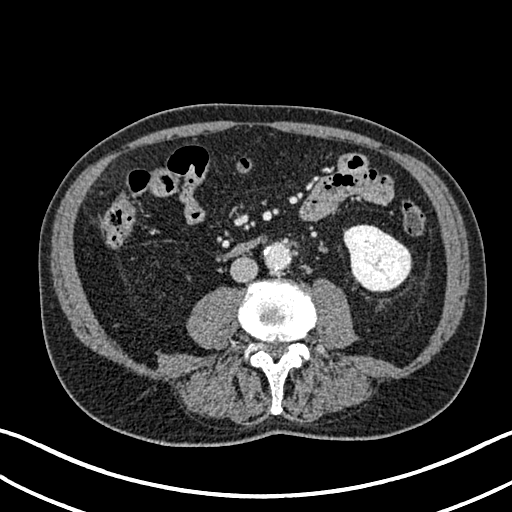 CT image, 512x512
The kidney is at 344 225 410 290.